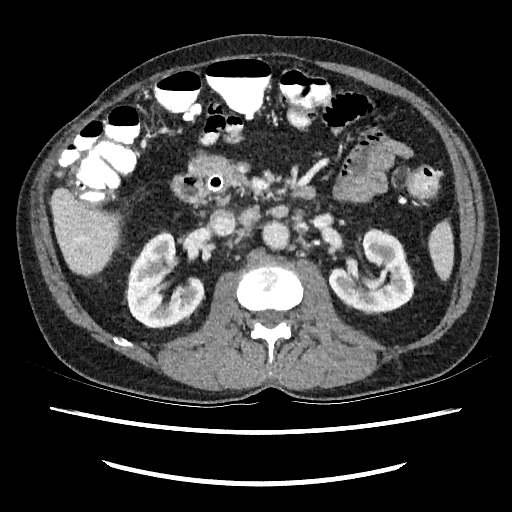 CT. • liver: {"x1": 52, "y1": 189, "x2": 119, "y2": 274}
• kidney: {"x1": 329, "y1": 231, "x2": 412, "y2": 310}, {"x1": 128, "y1": 234, "x2": 203, "y2": 326}